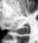 38x43 px | MRI slice

Posterior hippocampus at 16,26,28,34.